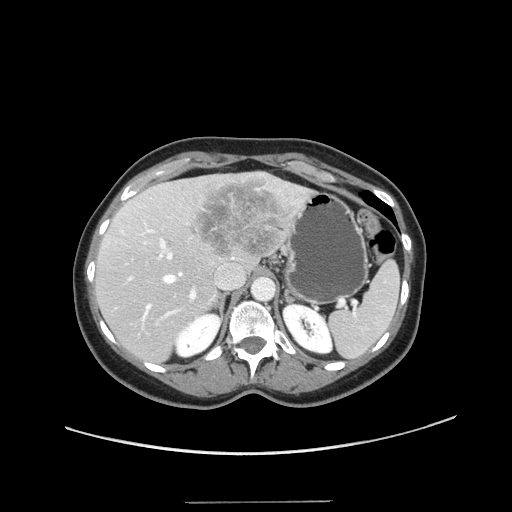 Liver | CT

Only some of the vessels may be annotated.
The liver tumor lies within 185,174,292,261. 9 hepatic vessel regions appear at 215,263,243,288; 179,272,181,275; 191,290,195,298; 166,310,175,315; 164,275,174,281; 147,229,152,231; 159,240,171,257; 129,277,131,278; 143,304,150,319.